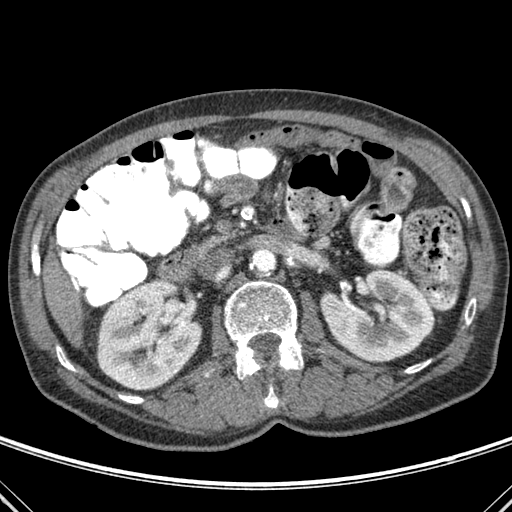

CT scan slice
Annotated regions:
- kidney: [98,281,200,389], [375,305,384,314], [322,271,433,360]
- liver: [44,238,82,342]
- bone: [340,282,350,299], [465,298,475,324], [264,384,278,407], [241,207,253,219], [118,394,143,403], [405,360,430,373], [56,346,75,371], [32,245,39,274], [224,281,303,378]